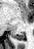

MRI slice
posterior hippocampus: l=12, t=33, r=24, b=40